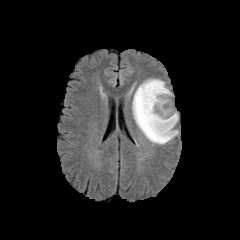
FLAIR magnetic resonance.
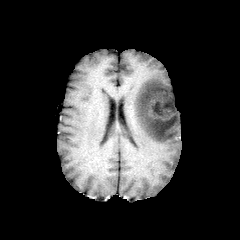
T1-weighted MRI of the same slice.
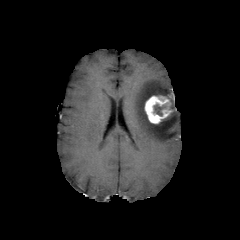
Post-contrast T1-weighted magnetic resonance.
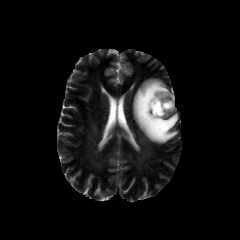
Same slice, T2-weighted MR image.
240x240, Head
{"enhancing_tumor": ["144, 92, 176, 124"], "non-enhancing_tumor_core": ["154, 104, 161, 114"], "edema": ["132, 78, 178, 144"]}